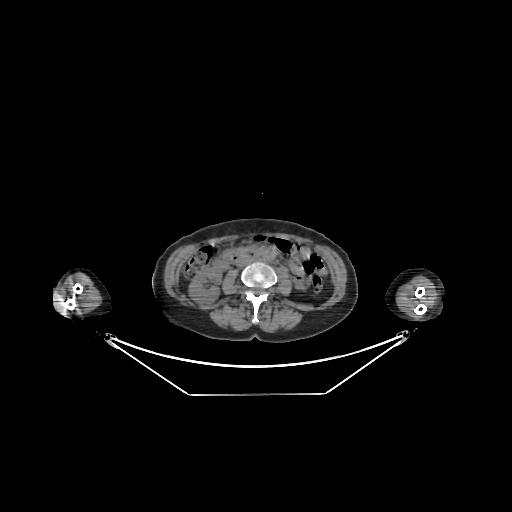 CT image | 512x512 px

Kidney — bbox=[188, 267, 223, 307].